FLAIR magnetic resonance.
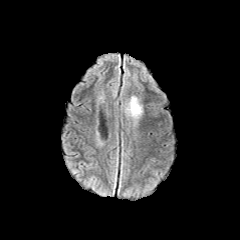
T1-weighted magnetic resonance.
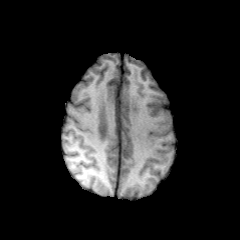
Post-contrast T1-weighted MRI.
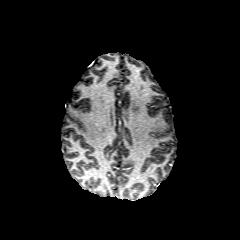
T2-weighted magnetic resonance.
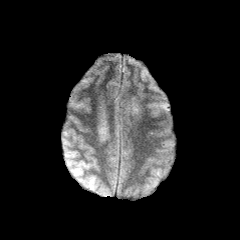
Brain
Edema: bounding box l=124, t=96, r=141, b=118.